38x43 | Field of view 38 mm wide, 1.00 mm slice spacing | Slice 32/41 | Medial temporal lobe | Magnetic resonance
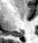

Posterior hippocampus: 14:33:22:37.